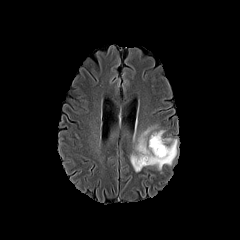
FLAIR MRI.
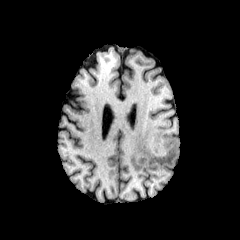
T1-weighted magnetic resonance.
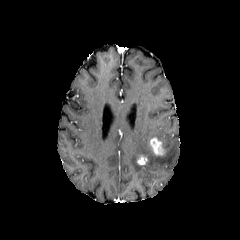
Post-contrast T1-weighted MRI of the same slice.
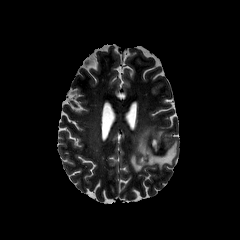
T2-weighted MRI of the same slice.
<segmentation>
  <enhancing_tumor>box=[137, 155, 149, 165]; box=[149, 135, 167, 156]</enhancing_tumor>
  <edema>box=[129, 125, 176, 172]</edema>
</segmentation>